Field of view 421x421 mm | Abdomen | Slice index 90 | CT slice
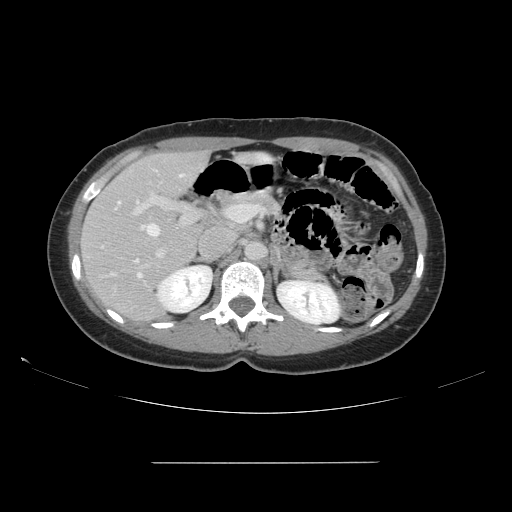

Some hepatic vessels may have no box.
Hepatic vessel: bounding box rect(132, 194, 156, 214); rect(133, 259, 138, 262); rect(141, 223, 159, 236); rect(115, 207, 117, 209); rect(144, 264, 148, 266); rect(111, 273, 116, 275); rect(157, 249, 164, 257); rect(164, 208, 166, 210); rect(179, 173, 184, 177); rect(160, 197, 162, 198); rect(181, 222, 185, 224); rect(137, 268, 141, 277); rect(118, 201, 119, 205); rect(154, 169, 157, 171).